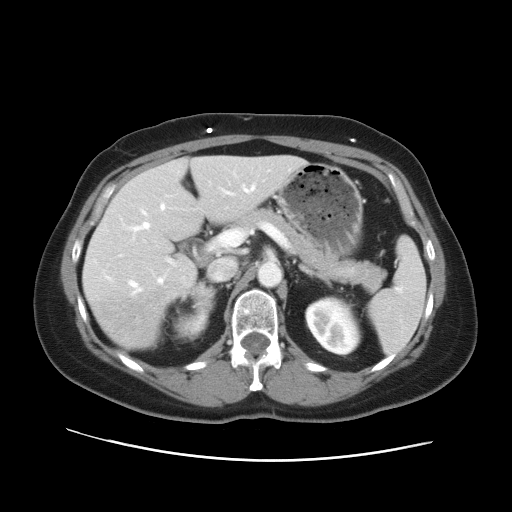

Abdomen, Computed tomography
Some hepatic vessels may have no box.
hepatic vessel: rect(159, 279, 160, 281); rect(167, 259, 175, 265); rect(210, 229, 245, 248); rect(125, 220, 150, 234); rect(160, 202, 165, 210)